CT.

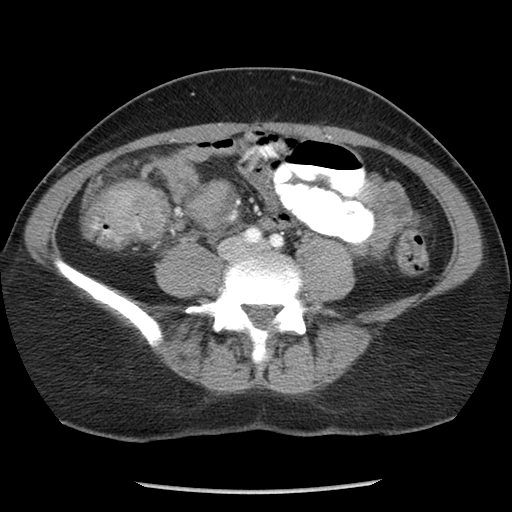 <segmentation>
  <colon_tumor>99,182,166,241</colon_tumor>
</segmentation>